Slice 480 of 733 | CT slice
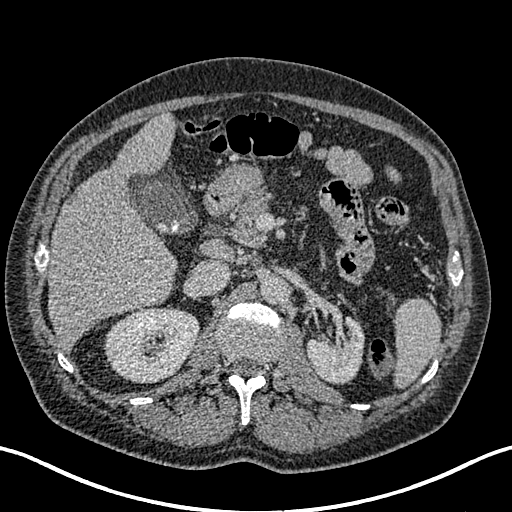
2 kidney regions are located at l=308, t=319, r=363, b=382; l=106, t=309, r=198, b=382. The liver lies within l=49, t=113, r=175, b=349.